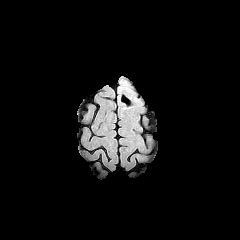
FLAIR MR image.
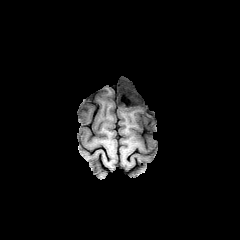
T1-weighted MR.
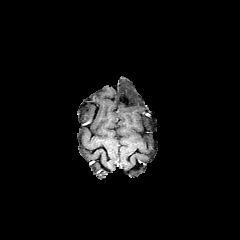
Post-contrast T1-weighted MR of the same slice.
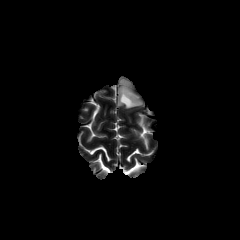
T2-weighted magnetic resonance.
The edema appears at [x1=117, y1=79, x2=141, y2=108].